Slice index 112. Brain.
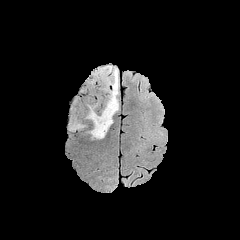
FLAIR MR image.
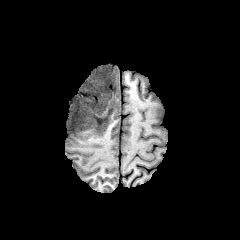
T1-weighted MR image of the same slice.
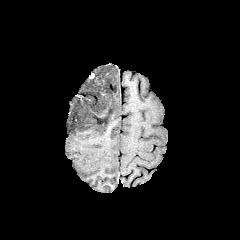
Post-contrast T1-weighted MRI.
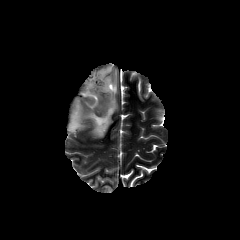
T2-weighted MR.
2 edema regions are located at <box>69,116,84,130</box>, <box>86,65,119,138</box>. The non-enhancing tumor core is located at <box>90,72,109,81</box>.